Brain
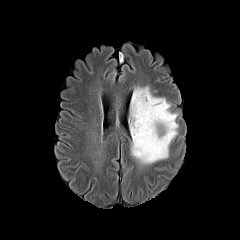
FLAIR magnetic resonance.
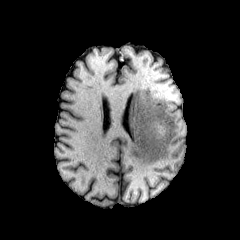
T1-weighted MR image.
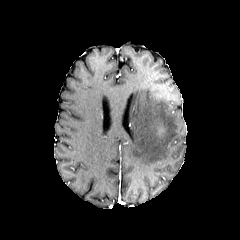
Post-contrast T1-weighted magnetic resonance.
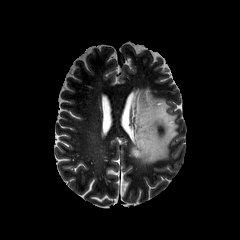
T2-weighted magnetic resonance of the same slice.
<segmentation>
  <non-enhancing_tumor_core>[156, 123, 164, 137]</non-enhancing_tumor_core>
  <edema>[130, 87, 178, 164]</edema>
</segmentation>